Brain
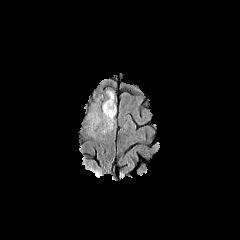
FLAIR MR image.
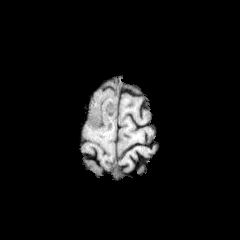
T1-weighted MR of the same slice.
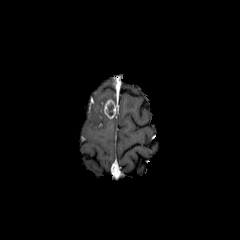
Same slice, post-contrast T1-weighted magnetic resonance.
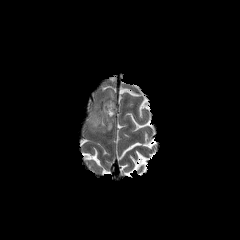
Same slice, T2-weighted magnetic resonance.
The enhancing tumor appears at (x1=103, y1=100, x2=116, y2=118). The non-enhancing tumor core is located at (x1=107, y1=103, x2=113, y2=116).